FLAIR magnetic resonance.
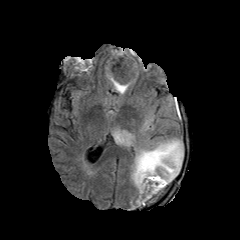
T1-weighted MR image.
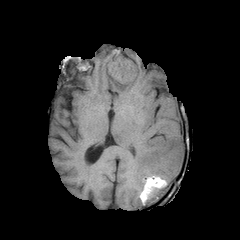
Post-contrast T1-weighted MR.
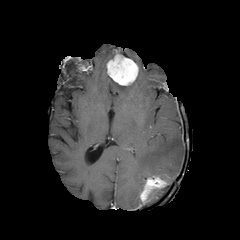
T2-weighted MR.
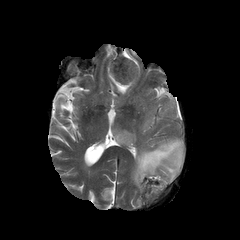
240x240 | Brain
{
  "edema": [
    "bbox=[108, 75, 131, 93]",
    "bbox=[132, 137, 183, 192]"
  ],
  "enhancing_tumor": [
    "bbox=[108, 61, 134, 85]",
    "bbox=[140, 176, 166, 201]"
  ],
  "non-enhancing_tumor_core": [
    "bbox=[110, 56, 136, 81]"
  ]
}